Slice index 77 | MRI

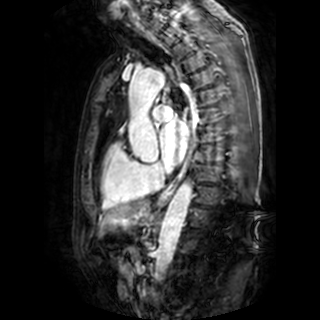

Left atrium — left=160, top=119, right=189, bottom=165.